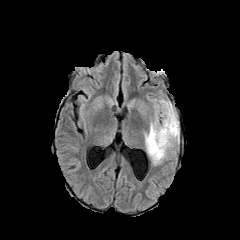
FLAIR magnetic resonance.
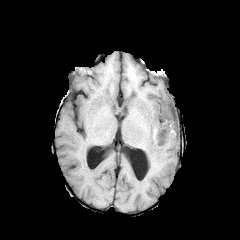
T1-weighted magnetic resonance.
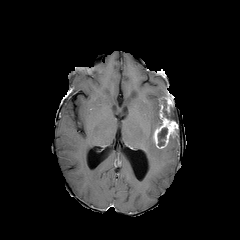
Post-contrast T1-weighted magnetic resonance.
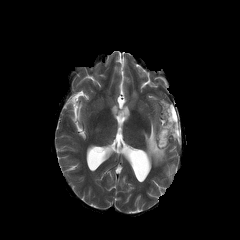
T2-weighted MR image of the same slice.
Head.
enhancing_tumor:
  - (152,114,177,147)
  - (166,98,171,111)
edema:
  - (144,100,179,165)
non-enhancing_tumor_core:
  - (157,128,167,149)
  - (160,97,177,123)